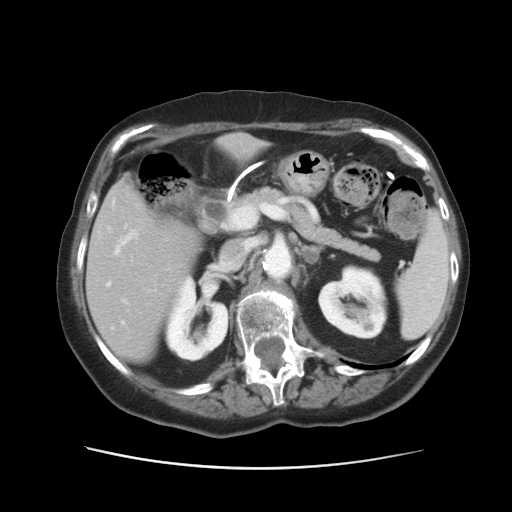 CT image | Abdomen

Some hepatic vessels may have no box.
Hepatic vessel — bbox(107, 228, 110, 230); bbox(106, 282, 109, 286); bbox(221, 201, 264, 229); bbox(112, 201, 113, 206); bbox(120, 321, 123, 324); bbox(121, 299, 126, 303); bbox(113, 225, 137, 255).